FLAIR MRI.
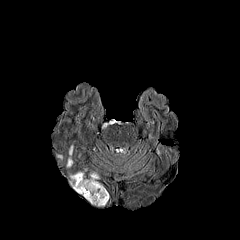
T1-weighted MR image.
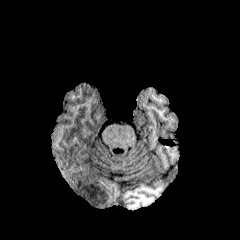
Post-contrast T1-weighted MR image.
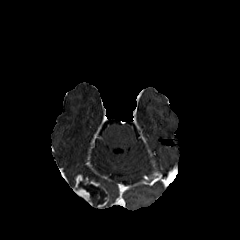
T2-weighted magnetic resonance.
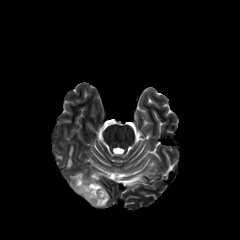
Image size 240x240
The edema is bounded by (x1=67, y1=144, x2=73, y2=166). 2 enhancing tumor regions appear at (x1=73, y1=189, x2=92, y2=205), (x1=75, y1=174, x2=83, y2=187). The non-enhancing tumor core lies within (x1=69, y1=176, x2=107, y2=208).